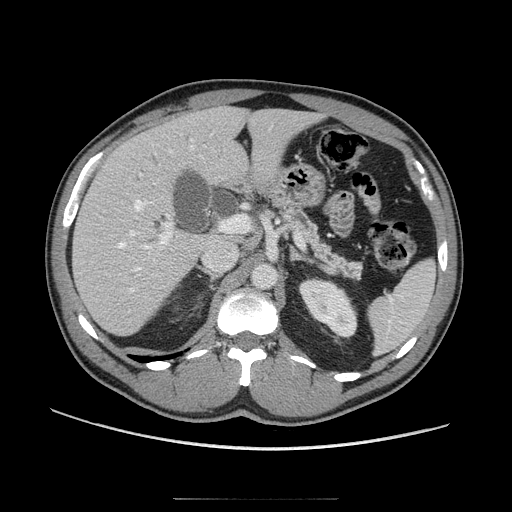

Computed tomography; Abdomen; 512x512 px
The pancreas is bounded by box=[279, 207, 361, 278].